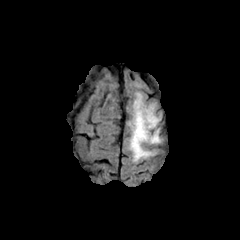
FLAIR magnetic resonance.
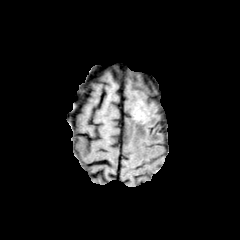
T1-weighted magnetic resonance.
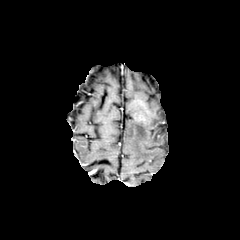
Same slice, post-contrast T1-weighted magnetic resonance.
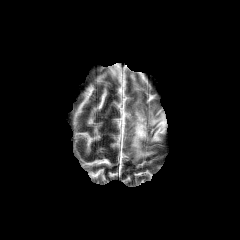
T2-weighted MR image.
Head
Edema: l=129, t=93, r=162, b=161.
Non-enhancing tumor core: l=133, t=111, r=147, b=124.